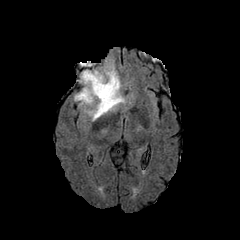
FLAIR magnetic resonance.
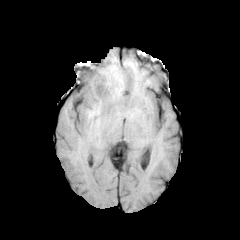
T1-weighted MRI of the same slice.
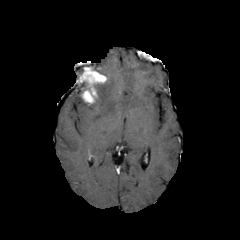
Same slice, post-contrast T1-weighted MR image.
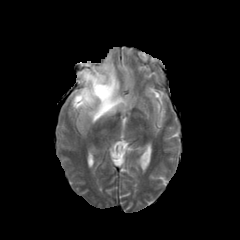
T2-weighted MR.
The edema is bounded by {"x1": 73, "y1": 57, "x2": 126, "y2": 121}. The enhancing tumor is located at {"x1": 77, "y1": 66, "x2": 107, "y2": 105}.